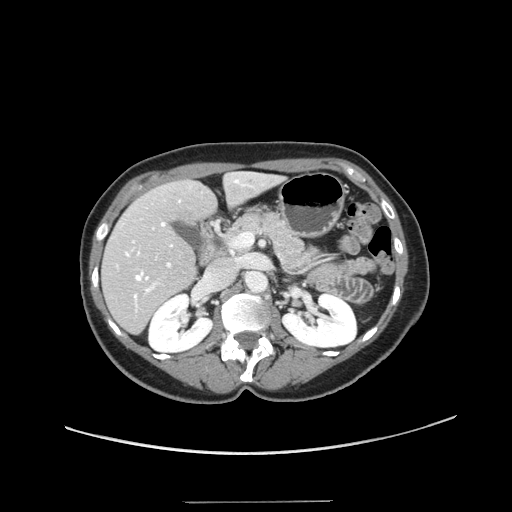

CT scan slice

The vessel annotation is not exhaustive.
• hepatic vessel: [162,222,164,225], [136,272,147,279], [138,251,139,252], [126,251,129,254], [146,283,154,291], [168,263,170,265], [179,200,180,201], [135,294,137,304]